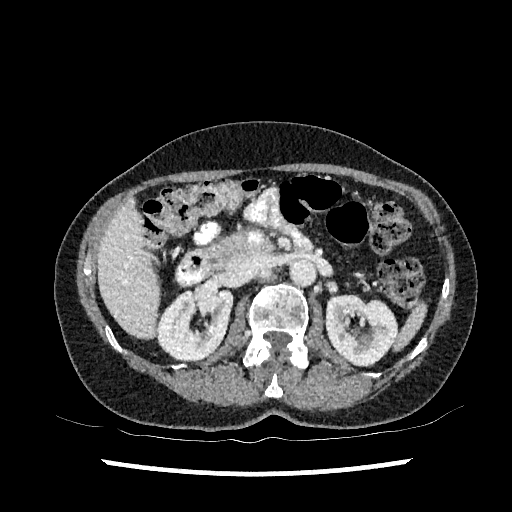

Liver. 512x512. CT slice. Liver: left=98, top=201, right=158, bottom=337.
Kidney: left=326, top=296, right=396, bottom=365; left=158, top=280, right=232, bottom=359.